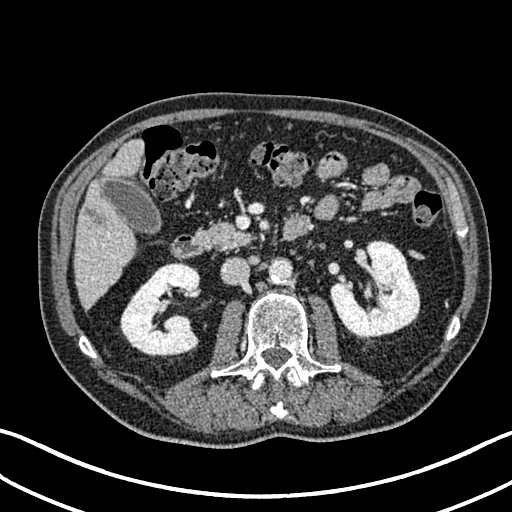

Computed tomography; Image size 512x512

2 liver regions are bounded by l=103, t=140, r=143, b=177; l=75, t=180, r=134, b=309. 2 kidney regions appear at l=331, t=241, r=419, b=336; l=121, t=264, r=198, b=354. The focal liver lesion is located at l=85, t=208, r=103, b=225.